Slice 39/91; CT image 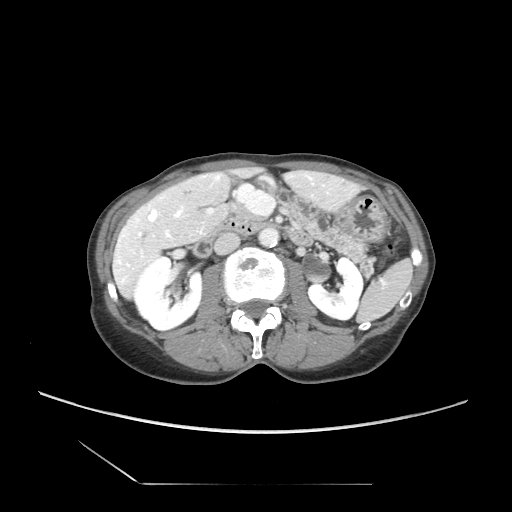
pancreas:
  - 274, 187, 373, 276